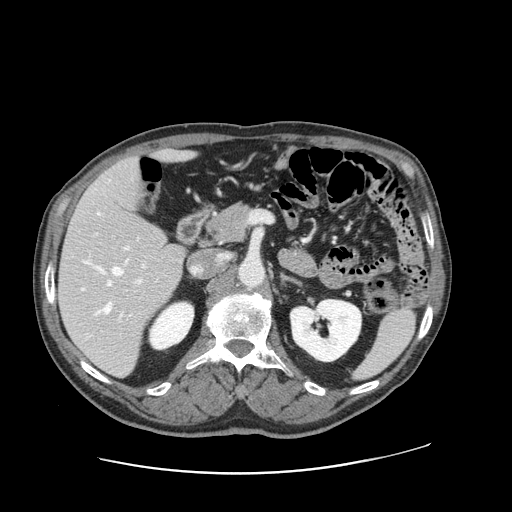
CT scan slice
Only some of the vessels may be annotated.
Segmented structures:
- hepatic vessel: bbox(85, 261, 89, 263); bbox(95, 311, 99, 314); bbox(113, 267, 122, 274); bbox(108, 282, 110, 284); bbox(136, 280, 140, 282); bbox(125, 247, 128, 249); bbox(81, 288, 84, 290); bbox(95, 266, 104, 272); bbox(142, 265, 144, 267); bbox(100, 303, 110, 312)